Slice 155 of 836, Pelvis, CT 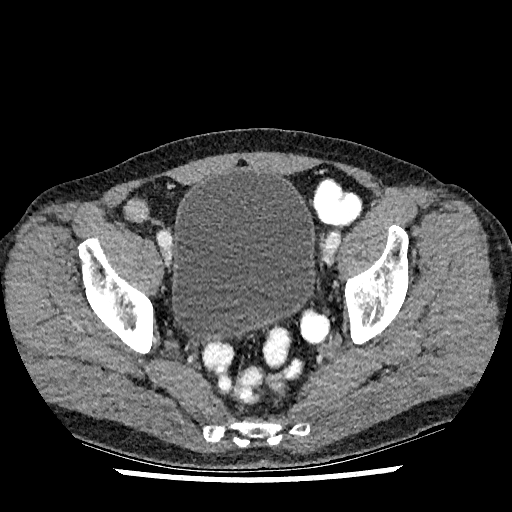 The urinary bladder is located at x1=172, y1=170, x2=313, y2=343.